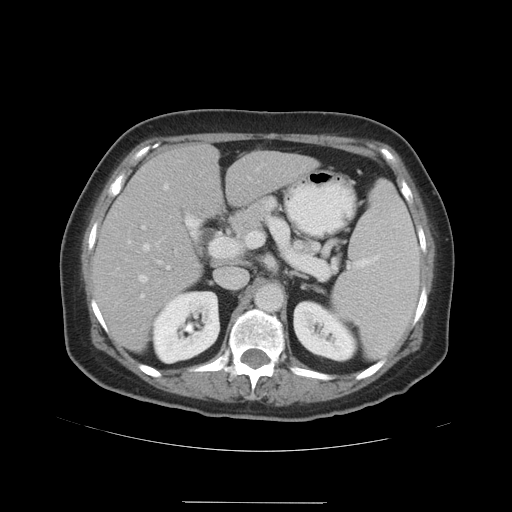
512x512 px; CT; Liver
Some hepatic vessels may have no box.
Hepatic vessel at 166:266:169:269, 139:275:147:281, 256:169:257:170, 214:183:220:195, 142:226:145:228, 220:200:221:202, 141:294:144:296, 144:244:149:250, 157:261:162:263, 175:249:176:252, 164:184:167:189, 127:241:130:242.